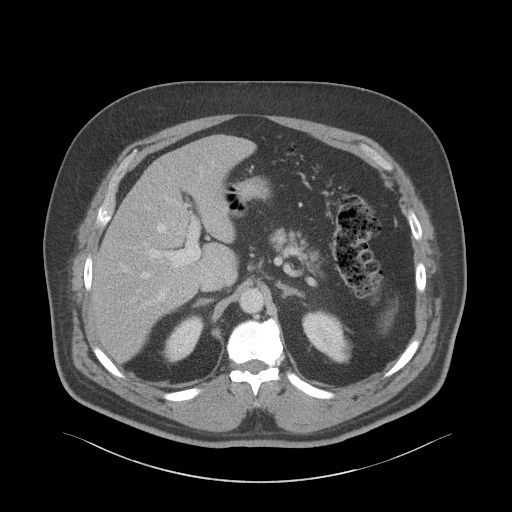 CT slice.
<segmentation>
  <liver>(93,136,248,357)</liver>
  <kidney>(303,312,346,361), (166,317,202,360)</kidney>
</segmentation>